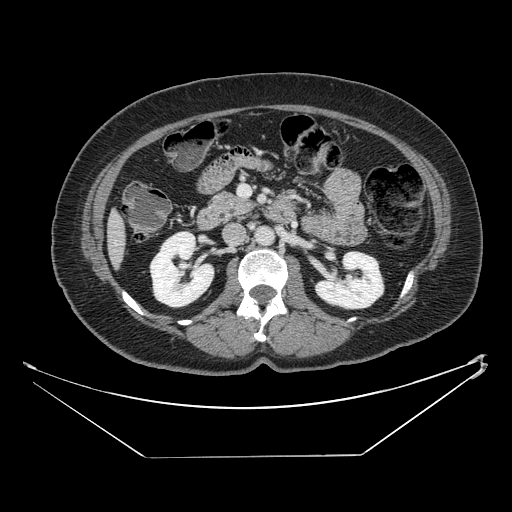

CT; Image size 512x512

Segmented structures:
• pancreas: l=208, t=190, r=255, b=223